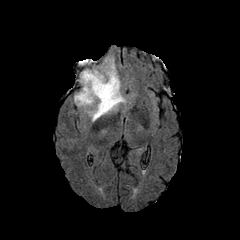
FLAIR MRI.
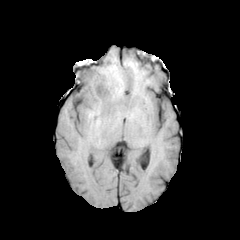
T1-weighted MR image.
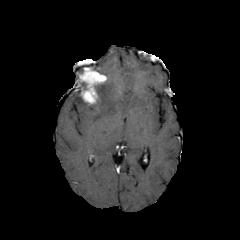
Post-contrast T1-weighted magnetic resonance.
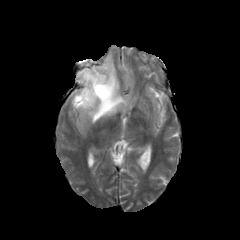
T2-weighted MR.
240x240
Enhancing tumor — (77,64,108,105).
Edema — (73,55,126,121).